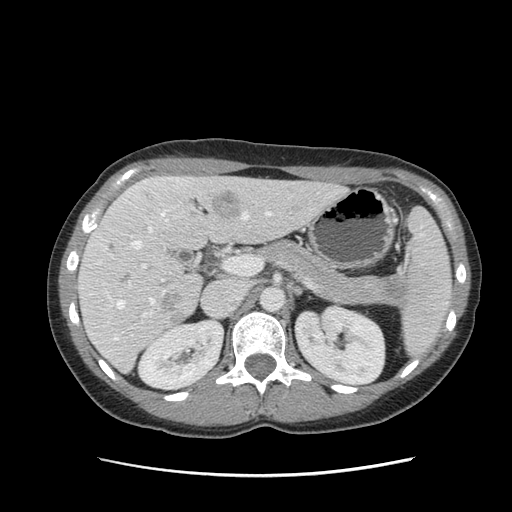
CT.

{"pancreas": ["(left=260, top=240, right=389, bottom=305)"], "pancreatic_tumor": ["(left=377, top=274, right=409, bottom=308)"]}